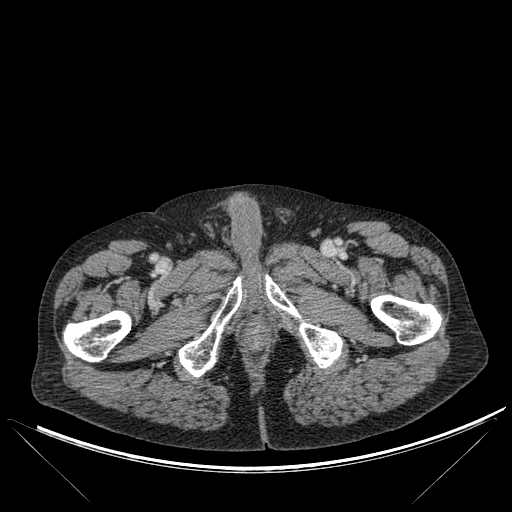

Image size 512x512, Computed tomography
Annotated regions:
* bone: [x1=63, y1=310, x2=131, y2=361], [x1=179, y1=277, x2=242, y2=376], [x1=371, y1=295, x2=441, y2=344], [x1=265, y1=276, x2=342, y2=367]